FLAIR MR.
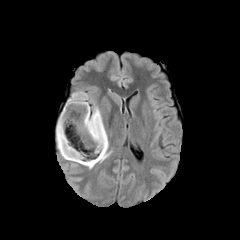
T1-weighted magnetic resonance.
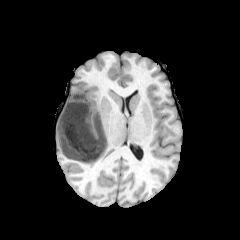
Post-contrast T1-weighted MR.
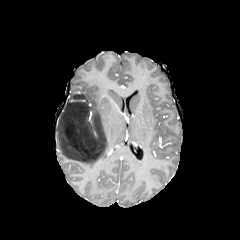
T2-weighted MRI.
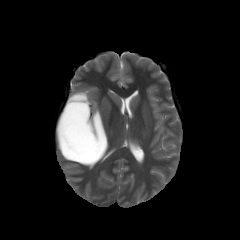
240x240
The non-enhancing tumor core lies within [58,92,107,162]. 2 edema regions are located at [83,92,108,151], [56,117,107,168].